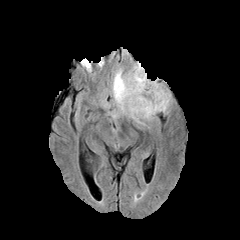
FLAIR magnetic resonance.
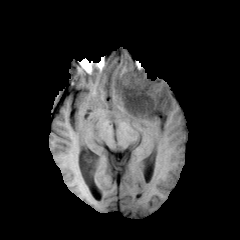
T1-weighted magnetic resonance.
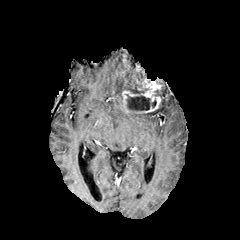
Post-contrast T1-weighted MR.
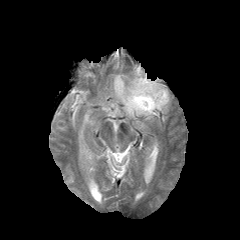
Same slice, T2-weighted MRI.
240x240 px
2 edema regions are located at <box>109,63,134,109</box>, <box>127,85,170,123</box>. The enhancing tumor lies within <box>122,67,167,113</box>. 3 non-enhancing tumor core regions are located at <box>155,88,165,96</box>, <box>132,81,143,93</box>, <box>127,96,156,111</box>.